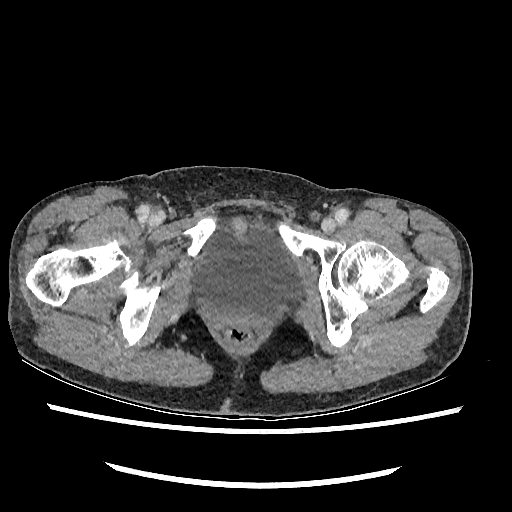
CT slice. 512x512 px.

{"urinary_bladder": ["187:214:305:325"]}